CT. Slice index 141. Image size 512x512.
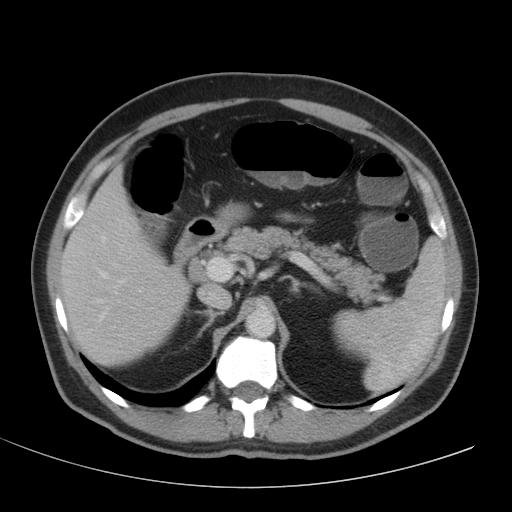

<segmentation>
  <liver>region(58, 166, 188, 364); region(199, 284, 230, 308)</liver>
</segmentation>